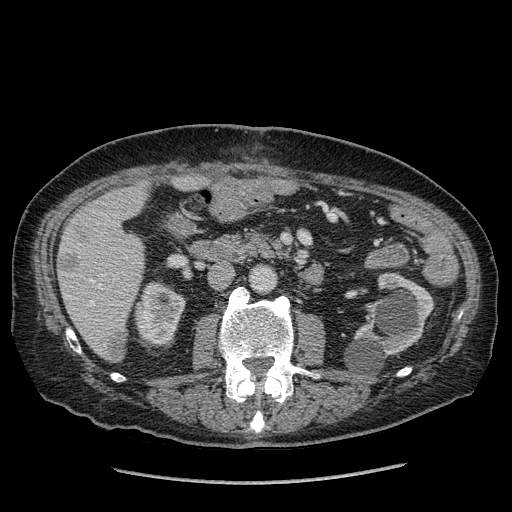 CT scan slice
2 kidney regions are bounded by box(354, 273, 433, 354); box(136, 283, 184, 344). 2 focal liver lesion regions are located at box(108, 331, 126, 361); box(57, 253, 79, 269). 2 liver regions are bounded by box(174, 175, 210, 191); box(58, 180, 151, 362).